FLAIR MR.
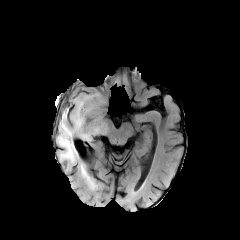
T1-weighted MRI.
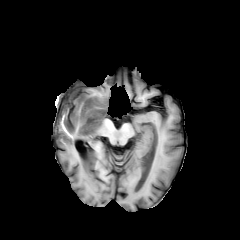
Post-contrast T1-weighted MRI.
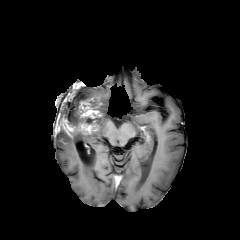
T2-weighted MR.
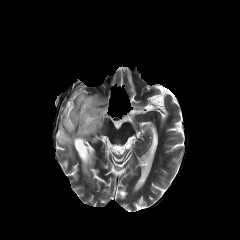
240x240 px
Annotated regions:
• enhancing tumor: bbox=[79, 98, 101, 118]; bbox=[78, 120, 96, 133]; bbox=[62, 118, 75, 135]
• edema: bbox=[56, 130, 97, 188]; bbox=[74, 86, 101, 111]; bbox=[61, 98, 81, 127]
• non-enhancing tumor core: bbox=[69, 89, 90, 117]; bbox=[80, 116, 101, 128]; bbox=[54, 113, 73, 133]